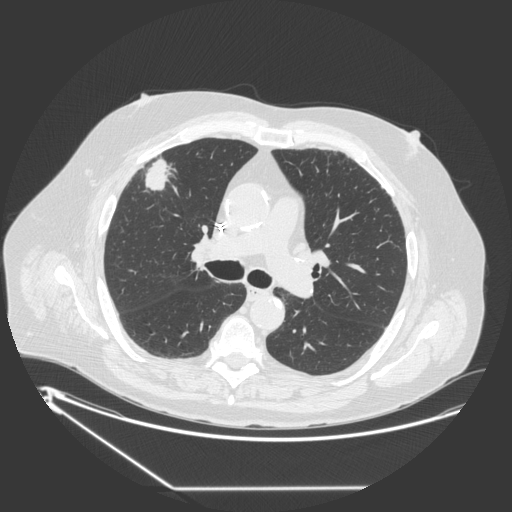 CT; 512x512 px
<segmentation>
  <lung_tumor>rect(141, 153, 176, 190)</lung_tumor>
</segmentation>